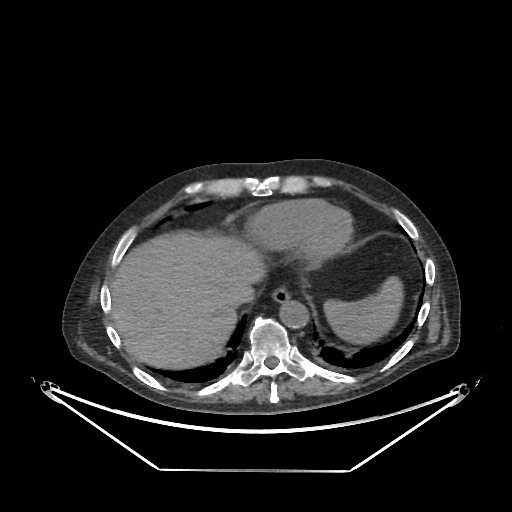 Computed tomography. Segmented structures:
• liver: box=[105, 231, 264, 369]